CT. Liver.

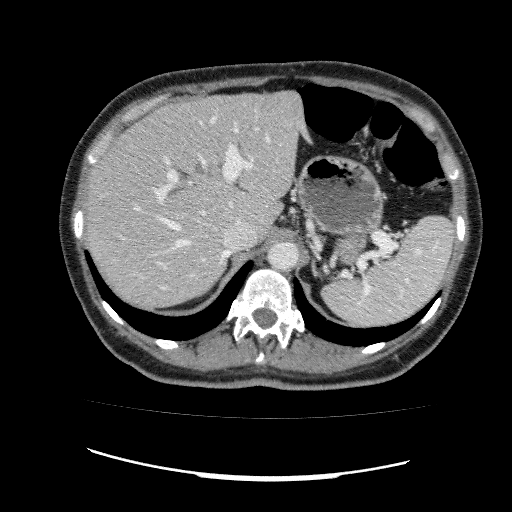
liver:
  - 84 90 311 307